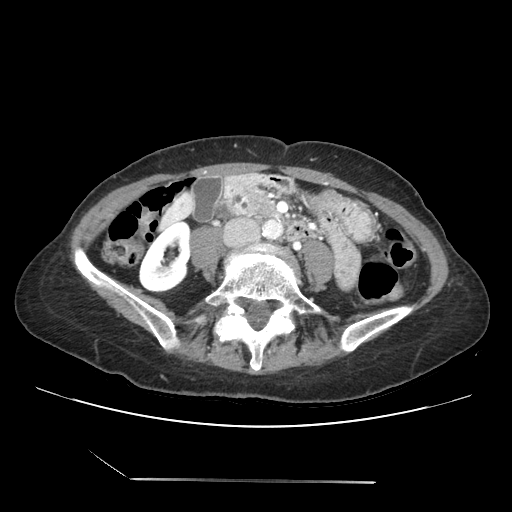
CT scan slice
Pancreas: bounding box <box>215,173,295,222</box>.